Slice 71 of 155; Head
FLAIR MR image.
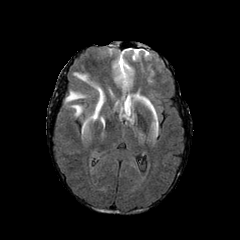
T1-weighted MRI.
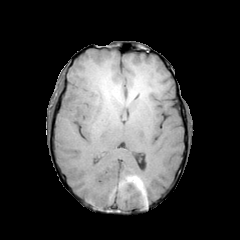
Post-contrast T1-weighted MR image.
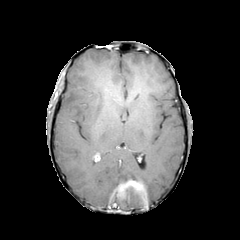
T2-weighted MRI.
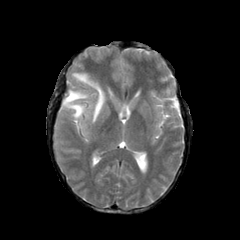
Edema — bbox=[64, 86, 86, 116]; bbox=[88, 81, 104, 121]; bbox=[72, 72, 89, 82].